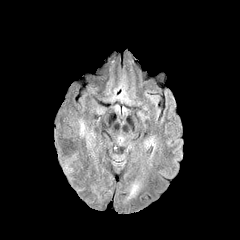
FLAIR MRI.
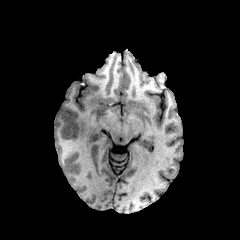
T1-weighted MR.
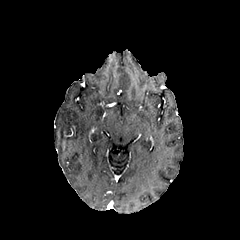
Same slice, post-contrast T1-weighted MRI.
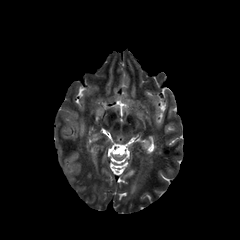
T2-weighted MRI.
The edema is bounded by (77,119,84,136).